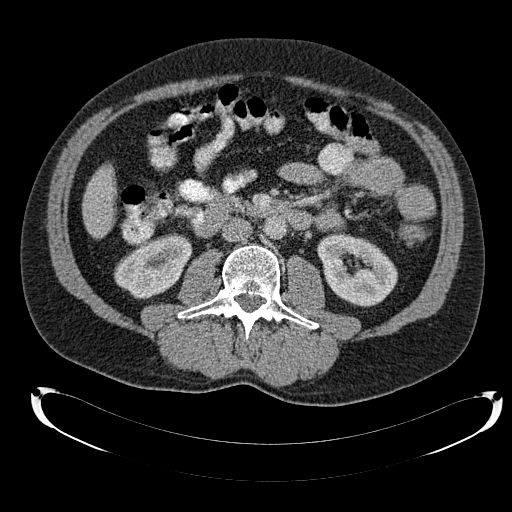

Computed tomography; Image size 512x512; Abdomen

Annotated regions:
- liver: 83 167 114 237
- kidney: 115 236 190 297, 318 235 396 305